Slice 342/689. Computed tomography. Liver. Image width 360 mm.

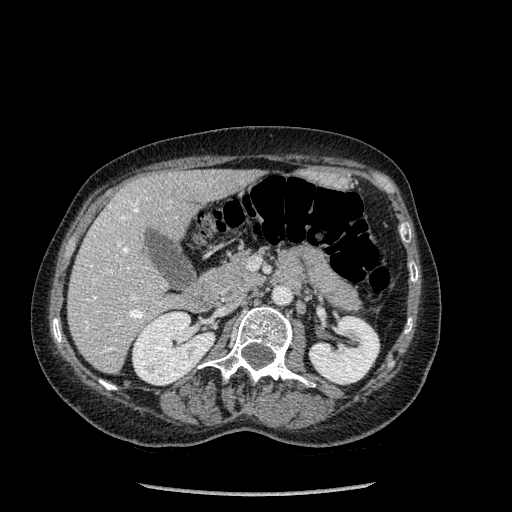
bone:
  - x1=52, y1=318, x2=61, y2=342
  - x1=400, y1=224, x2=411, y2=242
  - x1=409, y1=262, x2=418, y2=282
  - x1=99, y1=379, x2=116, y2=389
  - x1=198, y1=306, x2=315, y2=386
  - x1=405, y1=317, x2=412, y2=333
liver:
  - x1=67, y1=169, x2=262, y2=373
kidney:
  - x1=309, y1=316, x2=379, y2=383
  - x1=133, y1=312, x2=214, y2=384